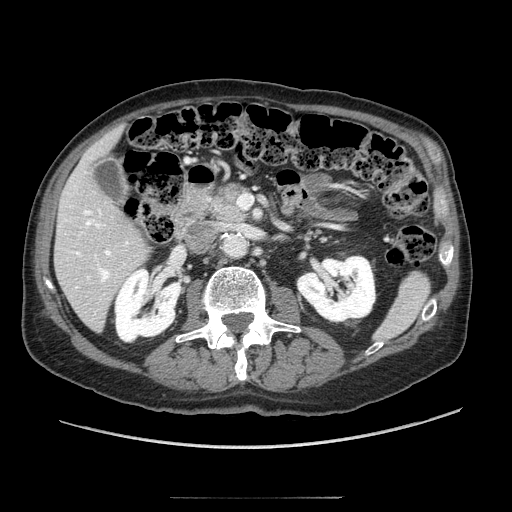
CT slice
The pancreas is bounded by [214,184,243,222]. The pancreatic tumor is at [223,186,239,204].